Liver; Computed tomography 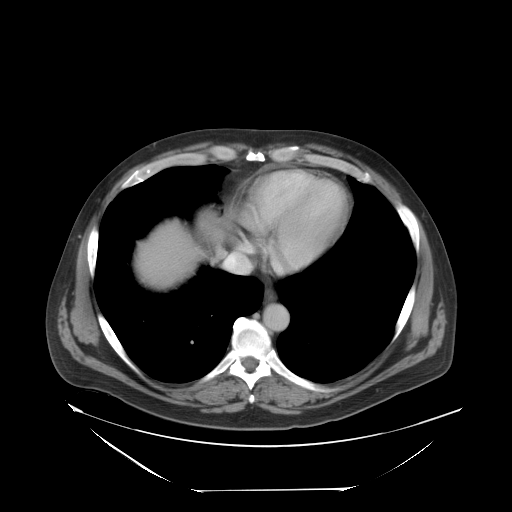
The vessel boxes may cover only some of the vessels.
The hepatic vessel is bounded by box(222, 244, 254, 273).